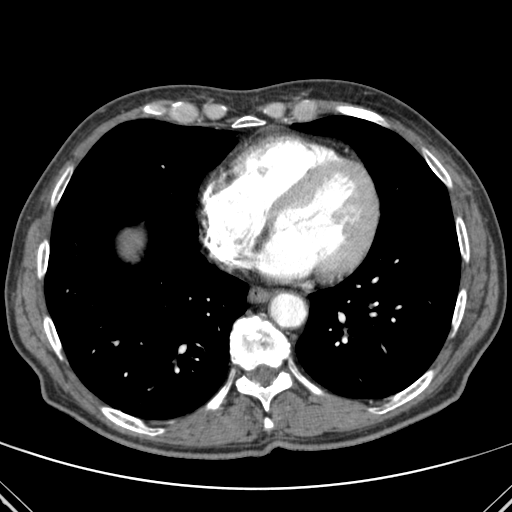
Thorax | CT
Bone: (x1=452, y1=289, x2=466, y2=330), (x1=378, y1=371, x2=433, y2=413), (x1=337, y1=106, x2=382, y2=122), (x1=51, y1=168, x2=69, y2=205), (x1=101, y1=407, x2=163, y2=435), (x1=230, y1=316, x2=323, y2=394), (x1=236, y1=372, x2=291, y2=410), (x1=43, y1=317, x2=60, y2=356), (x1=264, y1=418, x2=272, y2=428), (x1=144, y1=106, x2=160, y2=114), (x1=37, y1=240, x2=48, y2=277), (x1=456, y1=217, x2=469, y2=260), (x1=206, y1=383, x2=230, y2=410), (x1=232, y1=116, x2=264, y2=127), (x1=424, y1=149, x2=451, y2=186).
Lung: (x1=292, y1=116, x2=460, y2=398), (x1=44, y1=119, x2=248, y2=419).